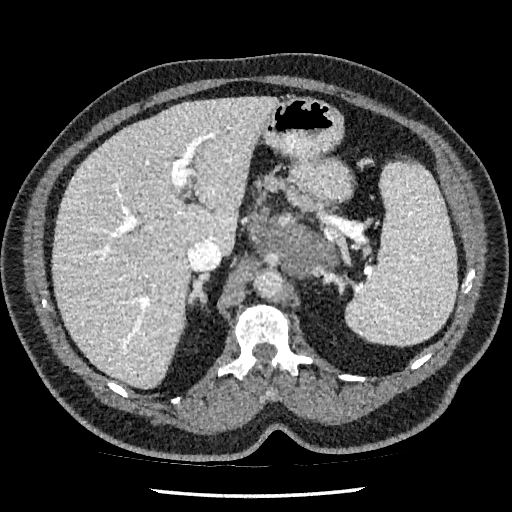

CT slice. 512x512 px. Liver: (53,97,276,388).